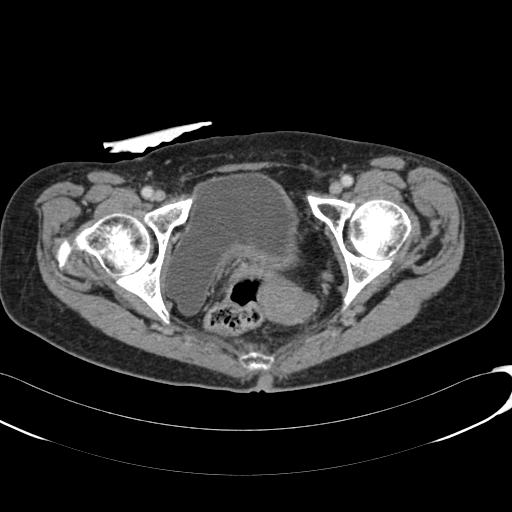

512x512 | Computed tomography | Lower abdomen
urinary_bladder:
  - (164, 173, 296, 315)